Slice 24 of 129; CT image
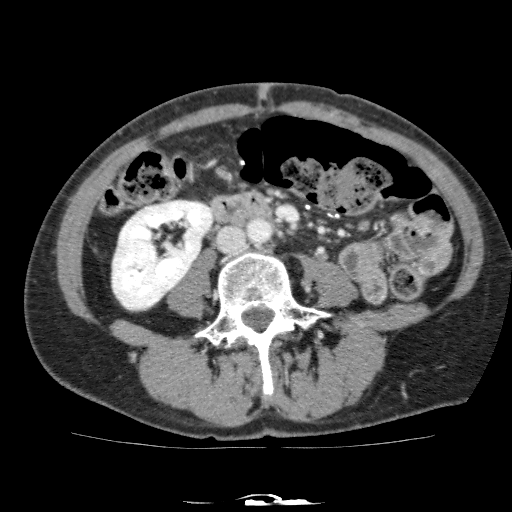 <segmentation>
  <kidney>[112,201,211,308]</kidney>
</segmentation>